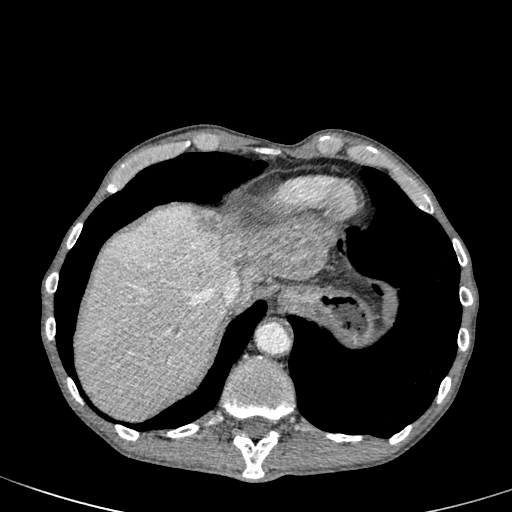

CT image

Liver at 242:220:252:228, 76:205:260:420.
Focal liver lesion at 194:208:329:279.